CT image 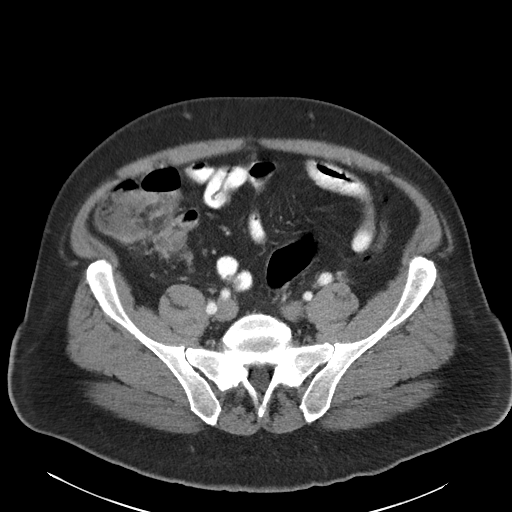
colon tumor: left=114, top=191, right=157, bottom=210